FLAIR MRI.
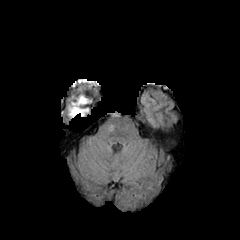
T1-weighted MR.
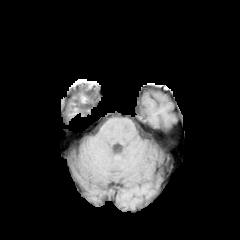
Post-contrast T1-weighted MR.
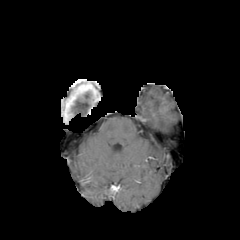
T2-weighted MR image.
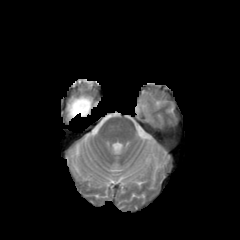
Image size 240x240, Head
Edema: bounding box 68 95 88 114.